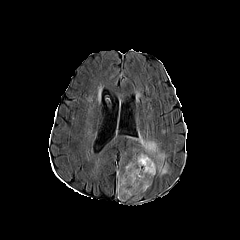
FLAIR MR image.
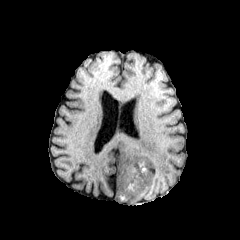
T1-weighted MR of the same slice.
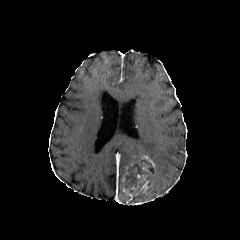
Post-contrast T1-weighted MR.
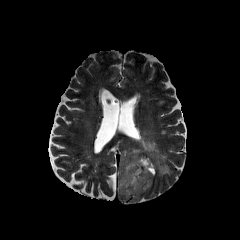
T2-weighted MR image of the same slice.
Edema at x1=135 y1=132 x2=168 y2=177.
Non-enhancing tumor core at x1=124 y1=159 x2=150 y2=192.
Enhancing tumor at x1=119 y1=155 x2=156 y2=201.